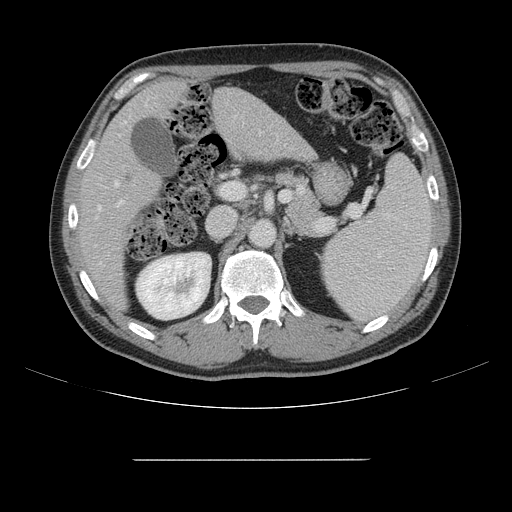

CT scan slice
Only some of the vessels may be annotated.
5 hepatic vessel regions appear at <box>95,216,97,218</box>, <box>98,206,101,210</box>, <box>260,131,262,133</box>, <box>115,181,118,185</box>, <box>115,200,122,206</box>.